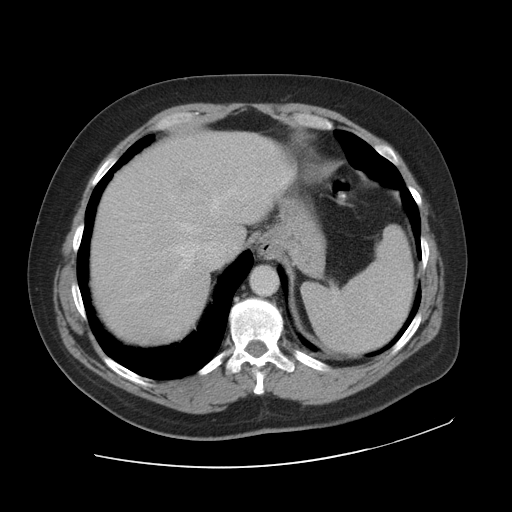
CT scan slice | Abdomen | Image size 512x512
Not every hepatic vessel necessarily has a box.
Liver tumor: left=172, top=167, right=210, bottom=207.
Hepatic vessel: left=215, top=216, right=216, bottom=217; left=165, top=215, right=166, bottom=217; left=213, top=187, right=236, bottom=203; left=237, top=178, right=243, bottom=181; left=218, top=210, right=219, bottom=212; left=163, top=252, right=164, bottom=255; left=178, top=223, right=200, bottom=231; left=169, top=242, right=198, bottom=269; left=137, top=202, right=139, bottom=205; left=143, top=223, right=147, bottom=225; left=172, top=293, right=176, bottom=300; left=250, top=175, right=254, bottom=179; left=211, top=205, right=216, bottom=214.